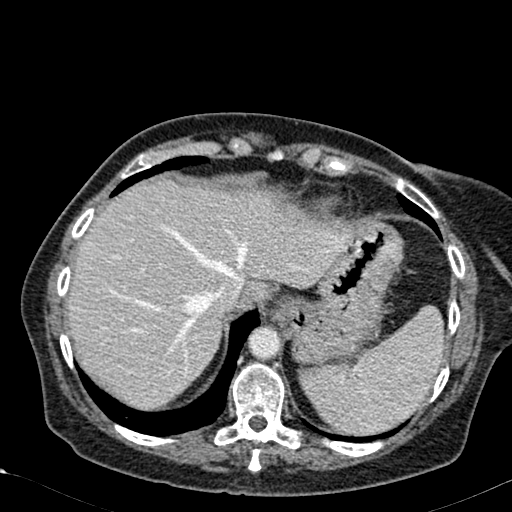
CT | Image size 512x512

liver:
  - <box>67,178,350,405</box>
  - <box>239,282,266,307</box>